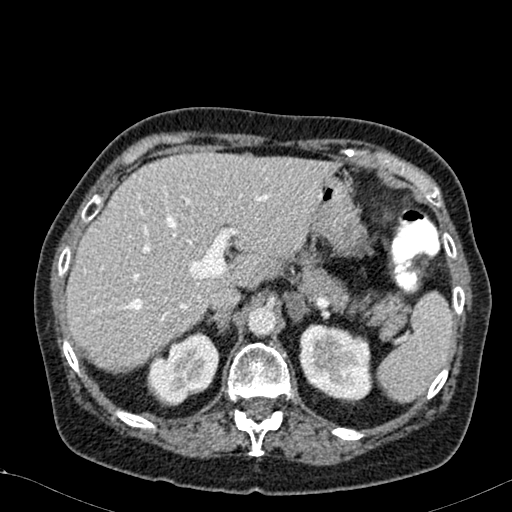

CT slice. Liver. 512x512 px.
The liver is at 66 153 337 369. 2 kidney regions appear at 148 333 218 403, 300 325 371 399.